Field of view 320 mm wide, 0.80 mm slice spacing. 512x512 px. Abdomen. CT.
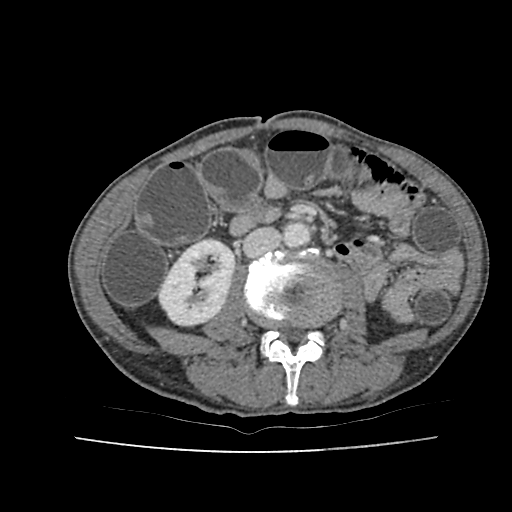

kidney: 160:240:234:324